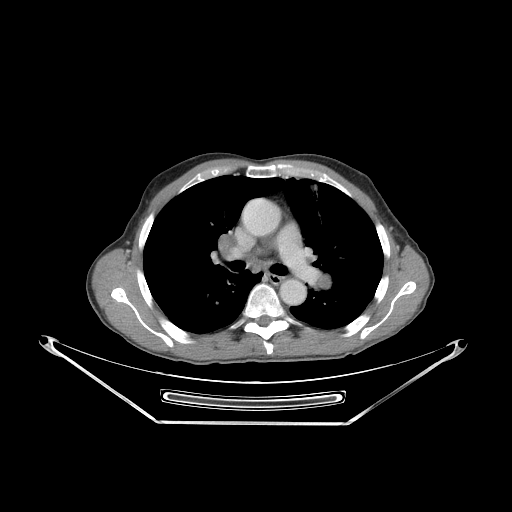
512x512 px, CT
{"lung": ["143:175:383:334"], "bone": ["111:288:172:346", "377:225:389:256", "361:281:415:338", "343:316:368:336", "375:277:388:302", "139:214:152:247", "157:316:190:342", "137:271:152:308", "244:284:291:353", "247:165:274:177"]}